CT, Slice 314/466
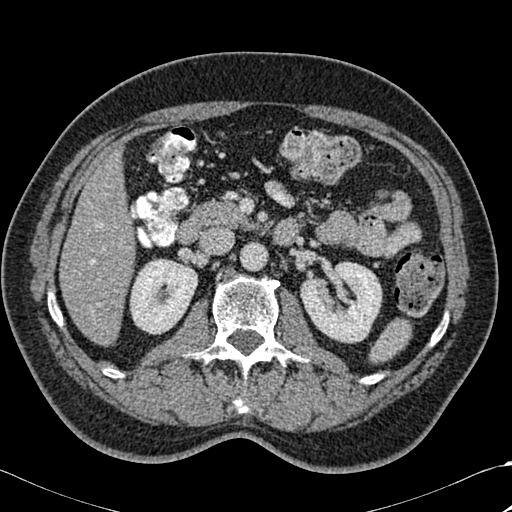

{"bone": ["[235, 395, 249, 412]", "[431, 318, 447, 345]", "[362, 374, 379, 384]", "[194, 277, 302, 375]", "[48, 293, 62, 325]", "[104, 368, 122, 377]"], "liver": ["[61, 150, 134, 344]"], "kidney": ["[301, 263, 381, 342]", "[131, 260, 196, 333]"]}